FLAIR MR.
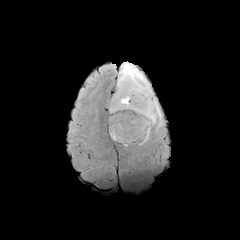
T1-weighted magnetic resonance.
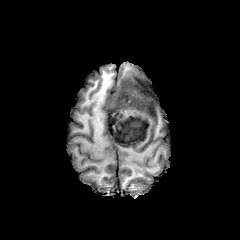
Post-contrast T1-weighted MR image.
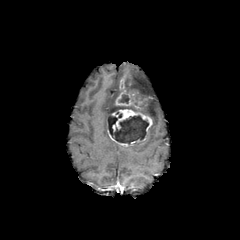
T2-weighted MR.
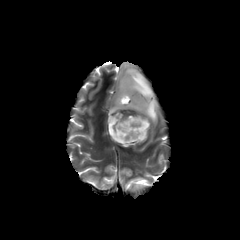
Head; 240x240 px
The non-enhancing tumor core is located at 106, 75, 151, 144. 3 enhancing tumor regions are bounded by 107, 130, 141, 148; 112, 109, 152, 133; 116, 90, 133, 105. The edema is bounded by 117, 61, 161, 124.